Image size 240x240, Field of view 240 mm wide, 1.00 mm slice spacing, Slice 127 of 155
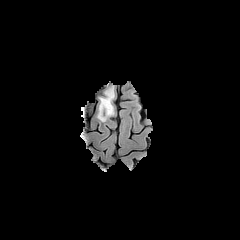
FLAIR MRI.
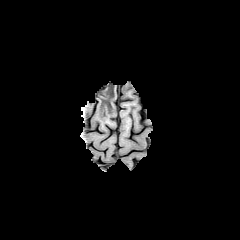
T1-weighted MRI.
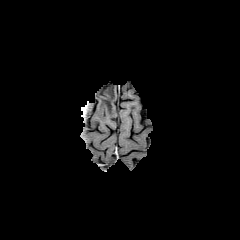
Post-contrast T1-weighted MR image of the same slice.
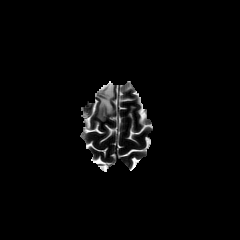
T2-weighted MRI.
edema:
  - <bbox>81, 103, 91, 117</bbox>
  - <bbox>96, 92, 109, 121</bbox>
  - <bbox>108, 88, 115, 104</bbox>
non-enhancing_tumor_core:
  - <bbox>98, 86, 113, 115</bbox>